Liver. CT image. Image size 512x512. Slice index 55.

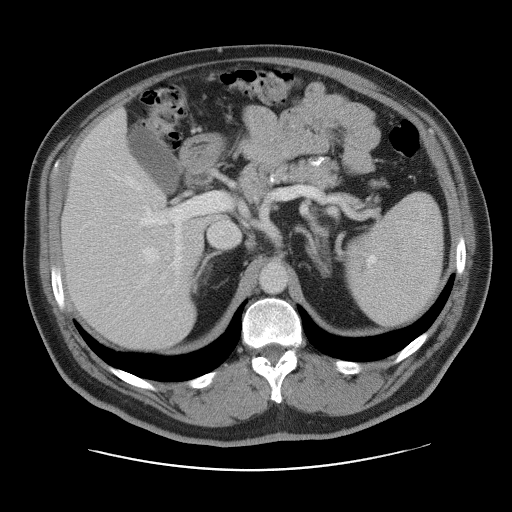 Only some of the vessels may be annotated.
Hepatic vessel: bounding box 209,225,238,245; 154,190,156,191; 143,248,158,262; 272,188,295,198; 124,177,141,190; 138,192,230,268.